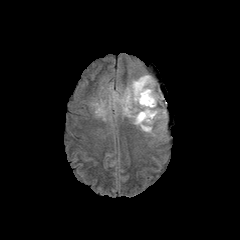
FLAIR MR.
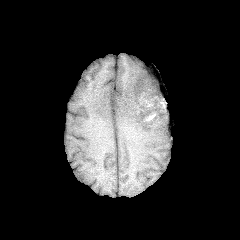
Same slice, T1-weighted MR image.
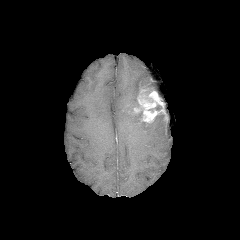
Post-contrast T1-weighted MRI of the same slice.
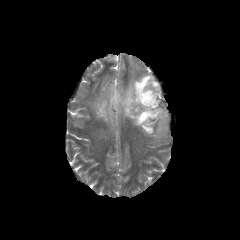
T2-weighted MRI of the same slice.
Head.
Enhancing tumor — x1=133 y1=86 x2=165 y2=121.
Edema — x1=92 y1=74 x2=166 y2=137.
Non-enhancing tumor core — x1=138 y1=77 x2=156 y2=93, x1=110 y1=89 x2=120 y2=111, x1=134 y1=109 x2=150 y2=126.